Slice 32/87. CT scan slice. 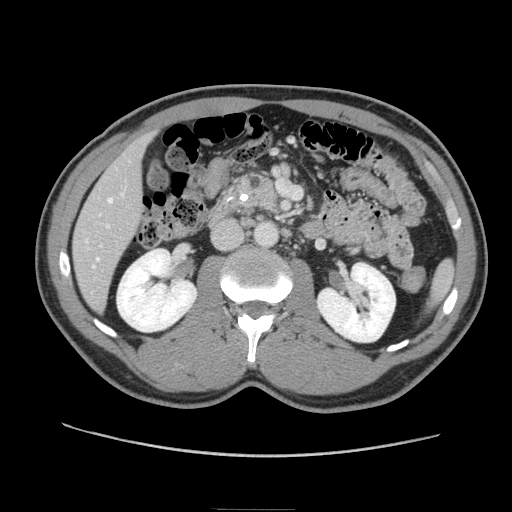 The pancreas is located at box(234, 169, 279, 212). The pancreatic tumor is at box(246, 182, 278, 209).